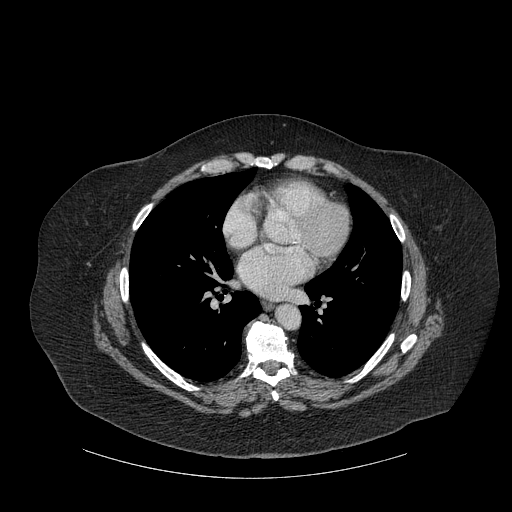

CT.
2 lung regions appear at 129 168 260 381, 297 189 402 377. 10 bone regions appear at 120 268 128 301, 133 204 152 229, 142 343 197 390, 240 321 295 385, 255 158 272 168, 390 215 404 241, 401 334 416 352, 401 271 410 300, 349 334 393 382, 272 391 278 400.